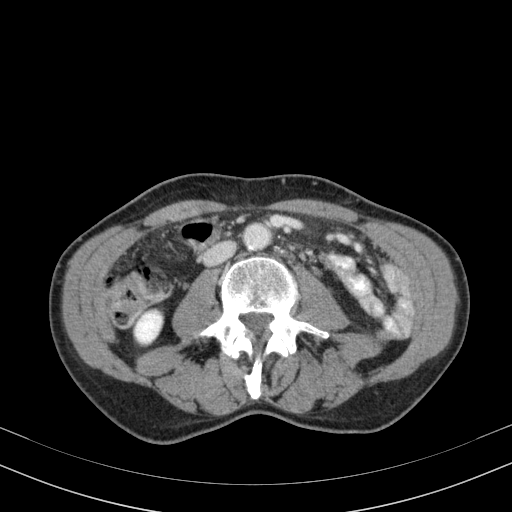 CT | Abdomen
The kidney is at box(135, 312, 161, 342).